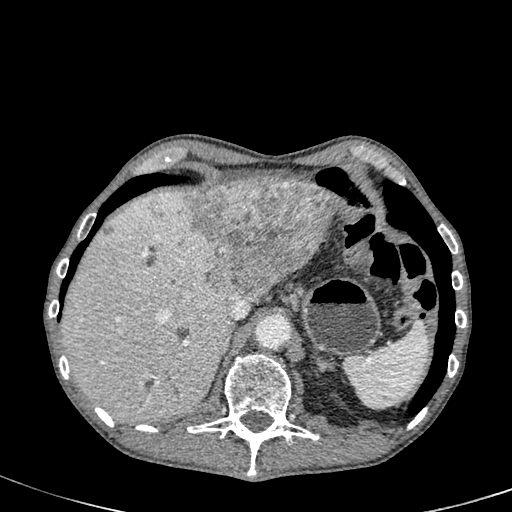

CT. The liver lies within 62,191,240,422. The liver lesion lies within 184,180,338,300.